FLAIR MR image.
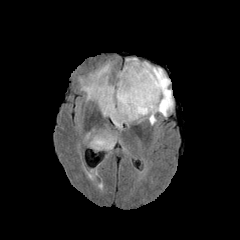
T1-weighted MRI.
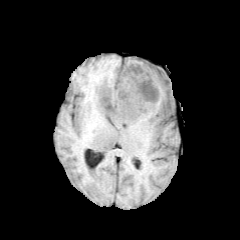
Post-contrast T1-weighted MR image.
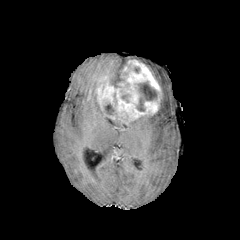
T2-weighted MRI.
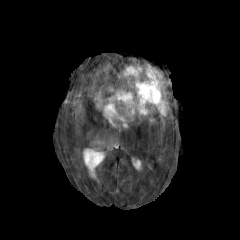
3 non-enhancing tumor core regions appear at 136:81:158:112, 120:94:130:102, 104:104:117:115. 4 edema regions appear at 111:120:124:131, 90:130:116:150, 78:61:116:111, 124:57:173:125. The enhancing tumor is at 95:60:162:125.